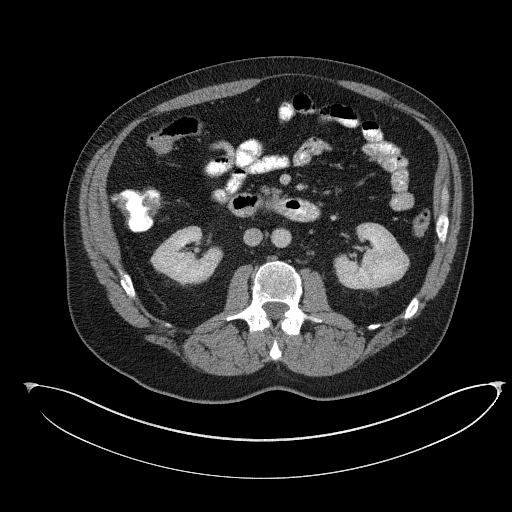 CT scan slice. Abdomen. 512x512 px.

Pancreas: (260,186,281,204).